Image width 411 mm; CT slice 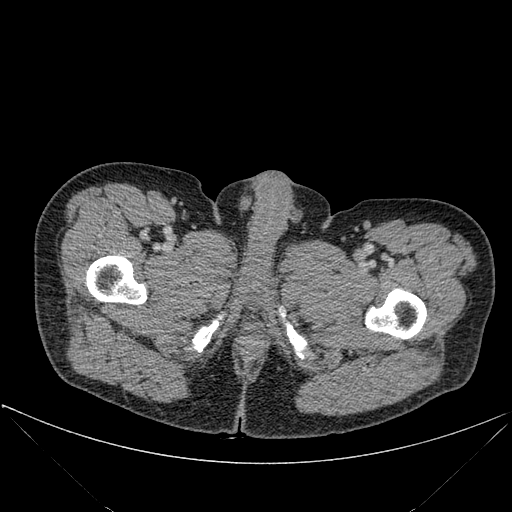
4 bone regions are bounded by l=86, t=256, r=146, b=304; l=192, t=320, r=218, b=351; l=286, t=323, r=306, b=358; l=365, t=289, r=426, b=338.